FLAIR MRI.
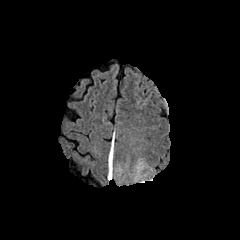
T1-weighted MR.
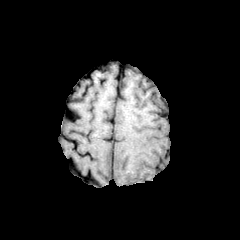
Post-contrast T1-weighted MR.
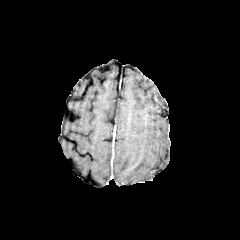
T2-weighted MR image.
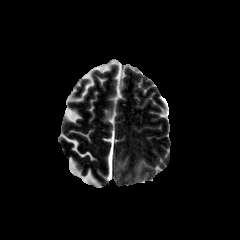
Head
Annotated regions:
- edema: x1=108 y1=140 x2=113 y2=179